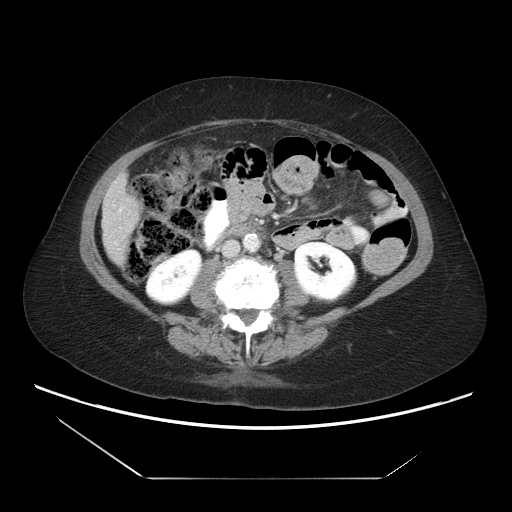
Abdomen, CT
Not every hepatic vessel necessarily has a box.
Hepatic vessel: bounding box 119:209:121:210.